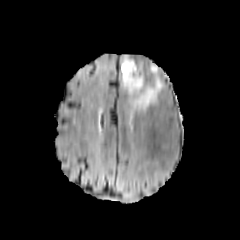
FLAIR MR.
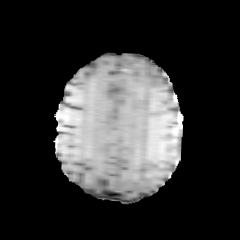
T1-weighted MRI.
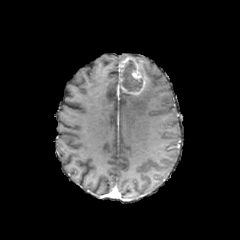
Same slice, post-contrast T1-weighted MRI.
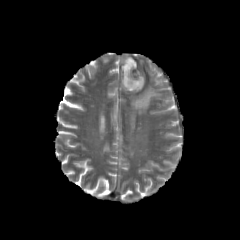
T2-weighted MR image.
- non-enhancing tumor core: l=120, t=60, r=143, b=91
- edema: l=128, t=63, r=163, b=113
- enhancing tumor: l=120, t=57, r=147, b=94